FLAIR MR.
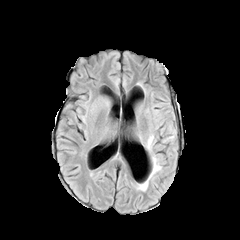
T1-weighted magnetic resonance.
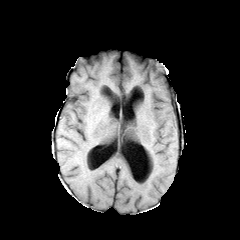
Post-contrast T1-weighted MR.
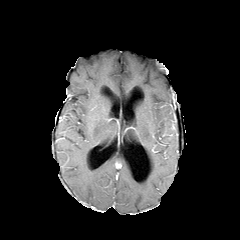
T2-weighted magnetic resonance.
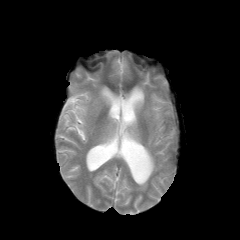
Head. Image size 240x240.
Edema — [x1=146, y1=135, x2=155, y2=151], [x1=136, y1=154, x2=161, y2=190].